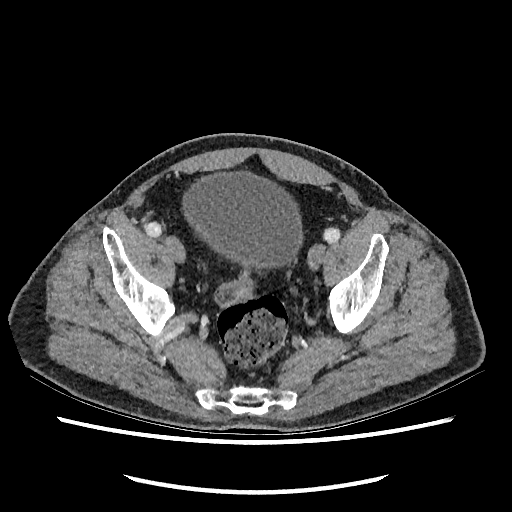
512x512, Computed tomography

Segmented structures:
• urinary bladder: box(183, 171, 302, 272)